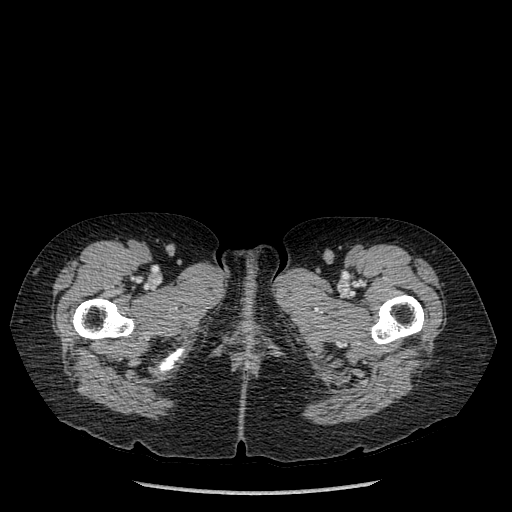

512x512 px | Computed tomography

Bone = x1=370, y1=295, x2=424, y2=344; x1=158, y1=347, x2=184, y2=372; x1=71, y1=297, x2=134, y2=340.